Slice index 45, CT slice
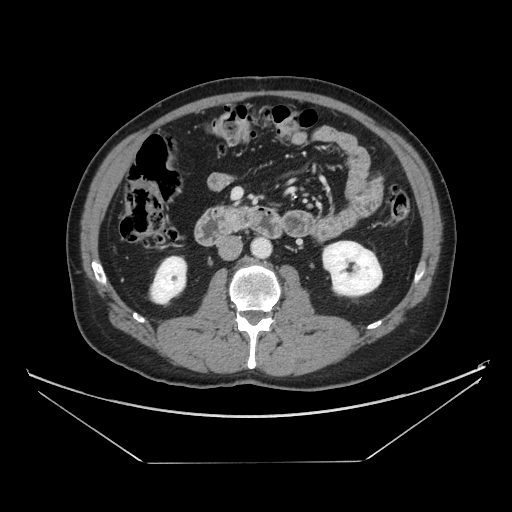
Pancreas: bounding box rect(227, 207, 245, 228).